CT; Abdomen; Slice 116 of 148

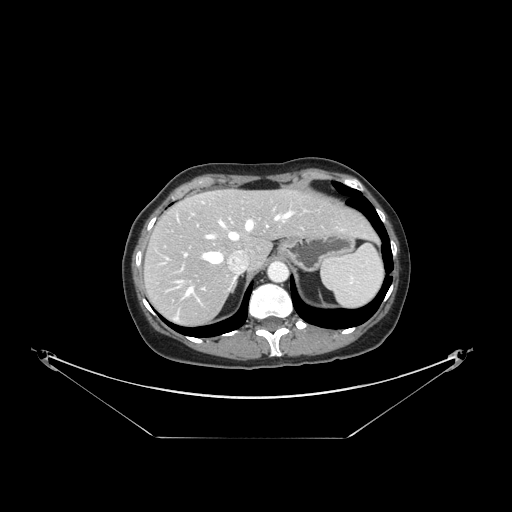

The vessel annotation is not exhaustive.
Hepatic vessel at box(246, 221, 252, 229); box(285, 213, 290, 216); box(229, 232, 237, 239); box(276, 215, 282, 218); box(207, 235, 211, 237).